CT; Slice index 389 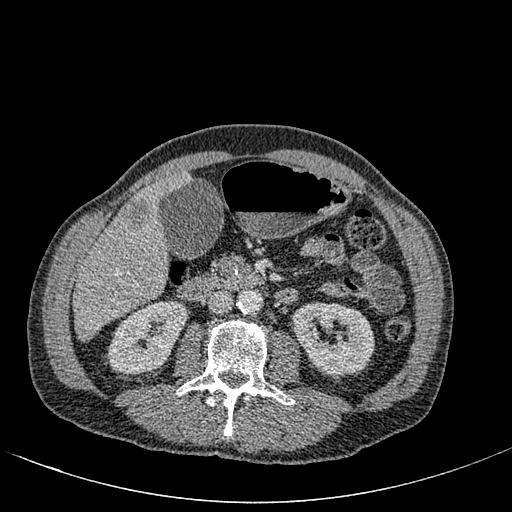
Kidney — box(108, 301, 187, 374); box(293, 299, 374, 375).
Liver — box(73, 171, 191, 340).
Hepatic lesion — box(125, 198, 149, 232).